Field of view 344x344 mm; CT slice 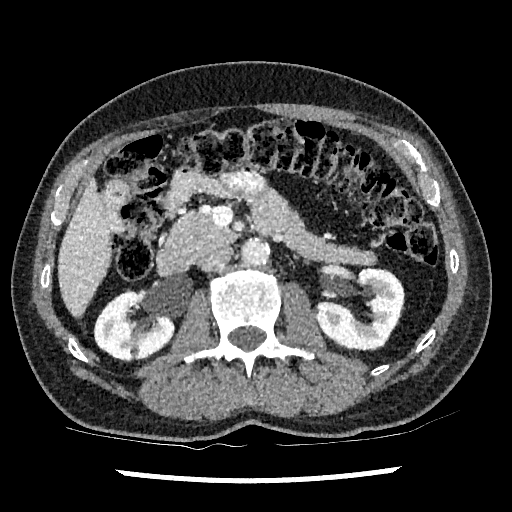
2 kidney regions are bounded by rect(95, 292, 173, 359); rect(317, 269, 403, 348). The liver is bounded by rect(59, 176, 110, 317).